Field of view 700x700 mm, CT image, Slice index 356
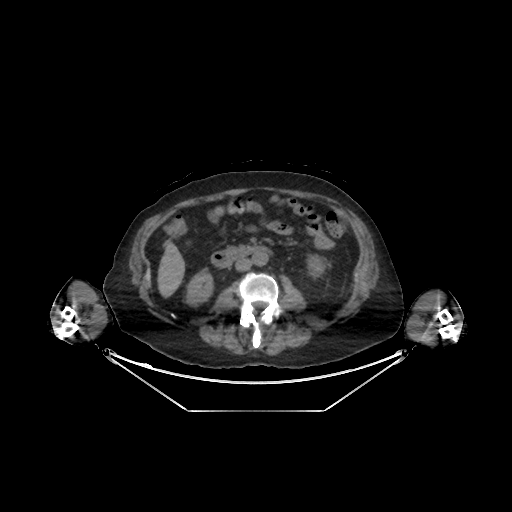 - kidney: x1=182 y1=267 x2=215 y2=307, x1=302 y1=253 x2=330 y2=288
- liver: x1=158 y1=240 x2=184 y2=296